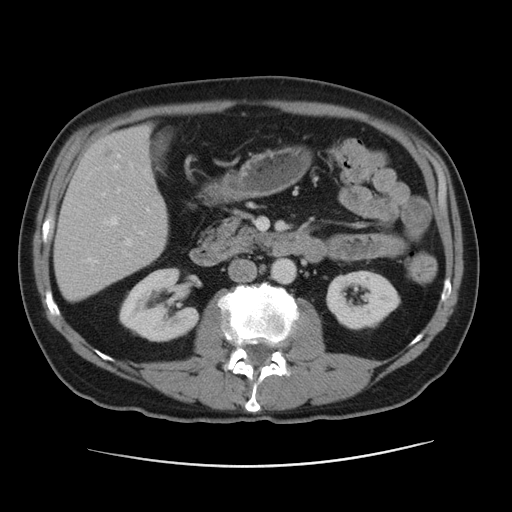
CT; Abdomen; 512x512 px
Kidney: bounding box 326:270:400:329, 121:269:197:340.
Hepatic lesion: bounding box 105:149:112:158.
Liver: bounding box 54:132:166:297.